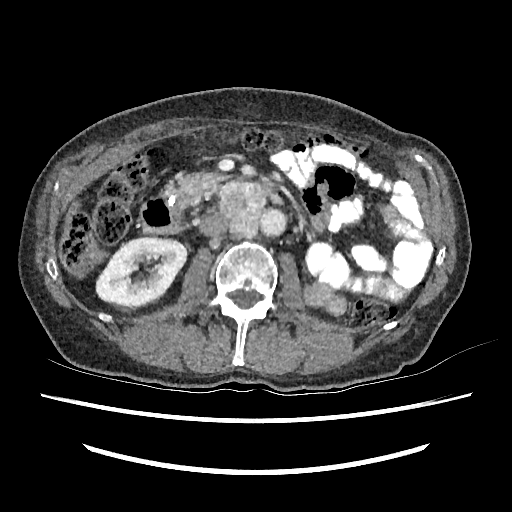

CT scan slice, Abdomen

Kidney at 96, 238, 186, 305.